Brain
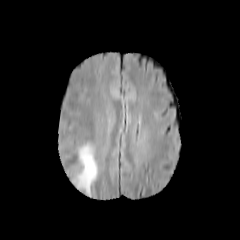
FLAIR magnetic resonance.
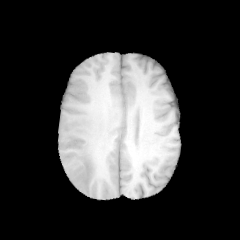
T1-weighted MRI of the same slice.
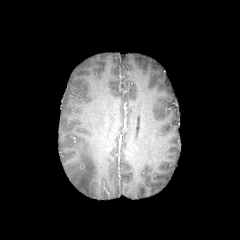
Same slice, post-contrast T1-weighted MR image.
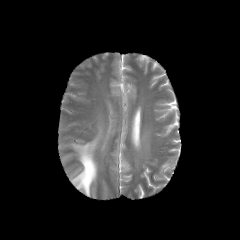
T2-weighted MRI of the same slice.
Edema: box=[72, 142, 97, 195].